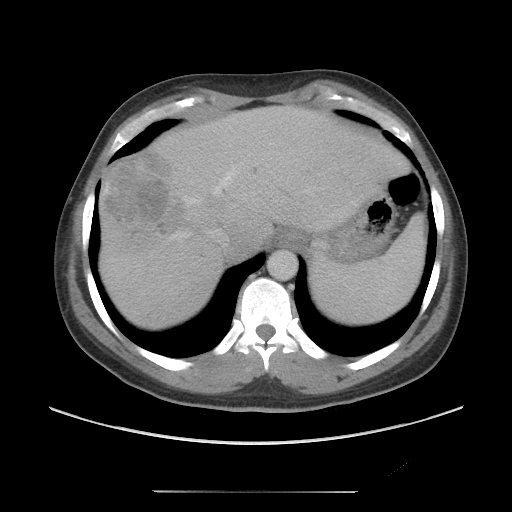
CT. Abdomen.

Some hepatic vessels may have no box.
Liver tumor: bounding box (104, 149, 173, 231).
Hepatic vessel: bounding box (213, 172, 233, 194), (303, 188, 310, 191), (170, 231, 190, 238), (184, 196, 196, 202).